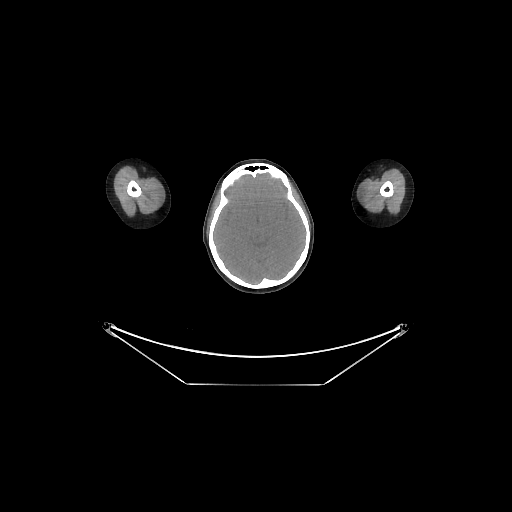 Head; CT image

<segmentation>
  <brain>[213, 172, 303, 285]</brain>
</segmentation>